Brain
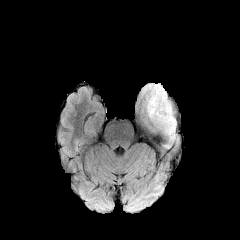
FLAIR MR image.
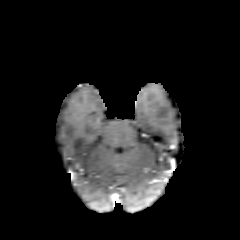
T1-weighted MRI of the same slice.
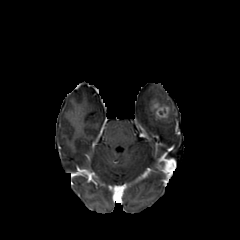
Post-contrast T1-weighted MR image of the same slice.
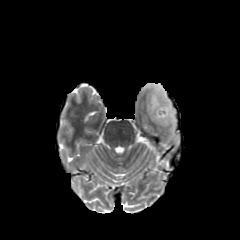
T2-weighted MR.
edema: (146, 85, 176, 140) | enhancing tumor: (153, 103, 169, 118)